MRI slice, Slice index 9
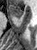
<segmentation>
  <anterior_hippocampus>box=[9, 5, 23, 18]</anterior_hippocampus>
</segmentation>